FLAIR MR image.
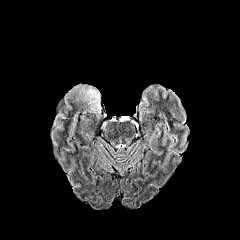
T1-weighted MR image.
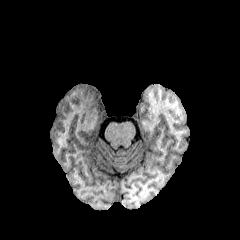
Post-contrast T1-weighted MR image.
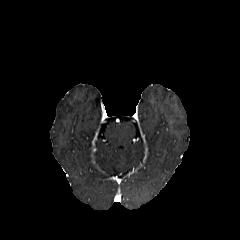
T2-weighted MR.
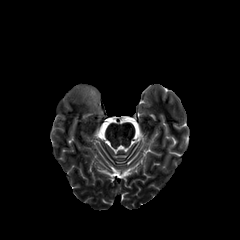
Image size 240x240, Head
Edema: [73, 85, 101, 116].